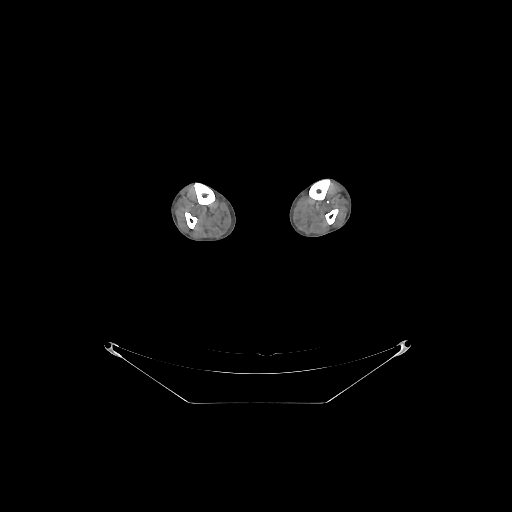

Image size 512x512 | Computed tomography
Annotated regions:
• bone: bbox=[325, 209, 338, 224]; bbox=[185, 212, 197, 228]; bbox=[194, 183, 214, 204]; bbox=[309, 179, 330, 200]